MR | Heart | Slice 58/130
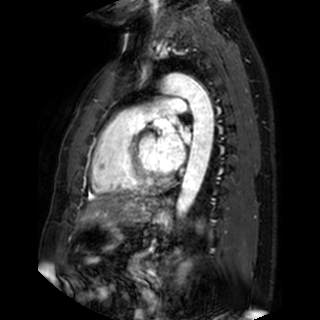

2 left atrium regions are bounded by region(157, 121, 191, 170); region(168, 114, 180, 124).